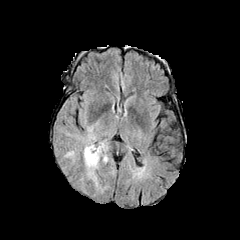
FLAIR MR.
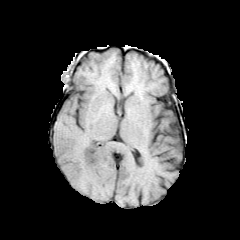
Same slice, T1-weighted MR image.
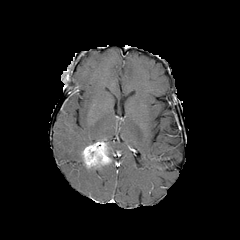
Post-contrast T1-weighted MRI.
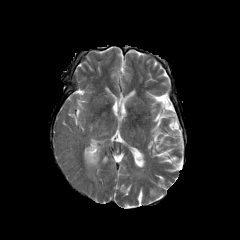
Same slice, T2-weighted MRI.
240x240 px
Enhancing tumor: (83,142,111,168).
Edema: (84,160,103,193), (73,122,111,158).